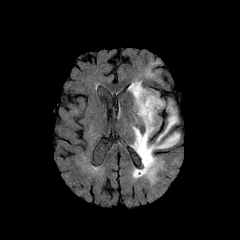
FLAIR MRI.
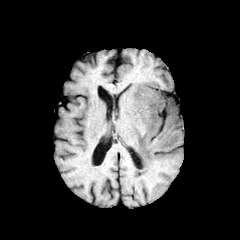
T1-weighted MR image.
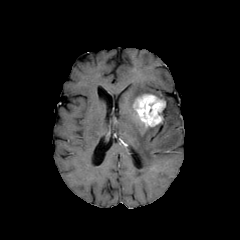
Same slice, post-contrast T1-weighted MR.
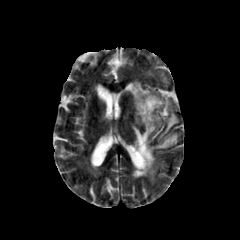
Same slice, T2-weighted MR image.
240x240
2 edema regions appear at {"x1": 128, "y1": 81, "x2": 153, "y2": 100}, {"x1": 130, "y1": 100, "x2": 179, "y2": 179}. The enhancing tumor is bounded by {"x1": 133, "y1": 93, "x2": 165, "y2": 128}.